FLAIR MR image.
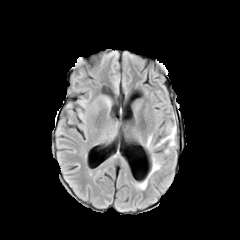
T1-weighted MR image.
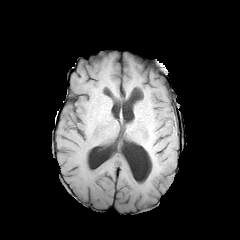
Post-contrast T1-weighted MRI.
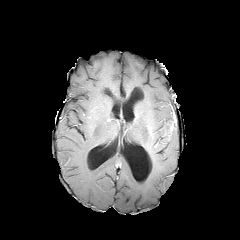
T2-weighted MRI.
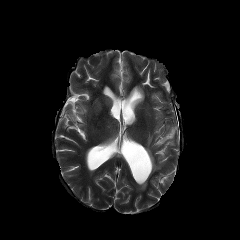
Image size 240x240
Edema at x1=137 y1=122 x2=176 y2=190.